Field of view 360 mm wide, 0.80 mm slice spacing, Abdomen, CT, Slice index 440 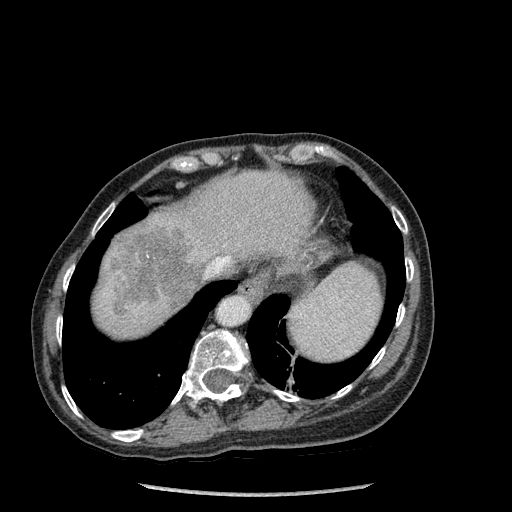
Segmented structures:
- focal liver lesion: (114,232,198,302), (114,301,124,315)
- liver: (131,254,138,267), (92,170,317,339)
- lung: (62,193,236,429), (247,167,405,398)
- bone: (171,330,249,406), (391,207,407,233), (63,265,74,290), (92,203,114,235), (370,347,385,368), (405,257,414,281), (62,386,81,417), (273,390,299,401), (56,316,62,343), (332,385,351,398), (112,429,143,441), (396,304,404,326)